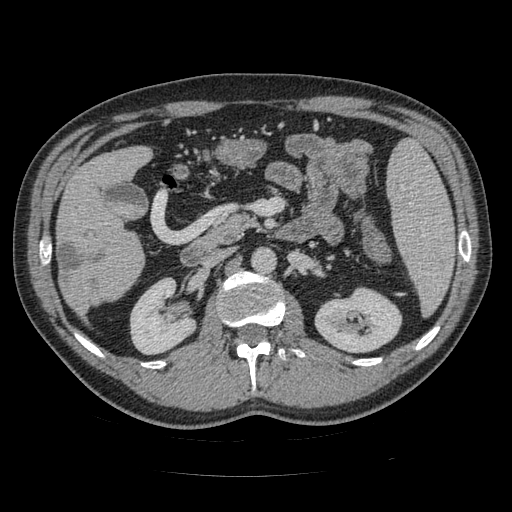
CT image. Image size 512x512.
- pancreas: bbox=[205, 214, 256, 241]